Image width 432 mm; CT 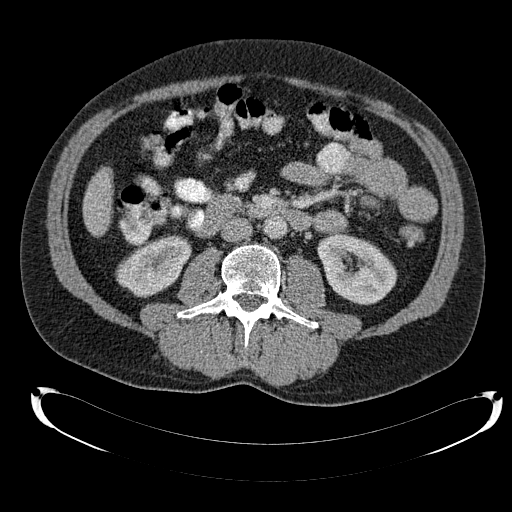

2 kidney regions are located at x1=118, y1=237, x2=189, y2=296; x1=318, y1=234, x2=396, y2=304. The liver is bounded by x1=84, y1=170, x2=111, y2=235.